Image width 240 mm
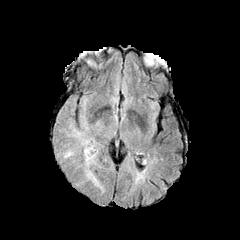
FLAIR MR.
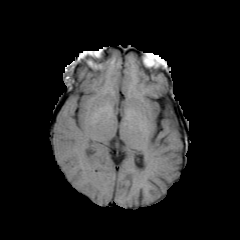
T1-weighted magnetic resonance.
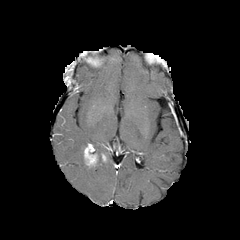
Post-contrast T1-weighted MR image.
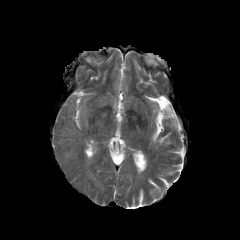
T2-weighted magnetic resonance.
The enhancing tumor lies within 84:144:96:166. 2 edema regions are bounded by 73:132:105:191, 81:121:92:132.